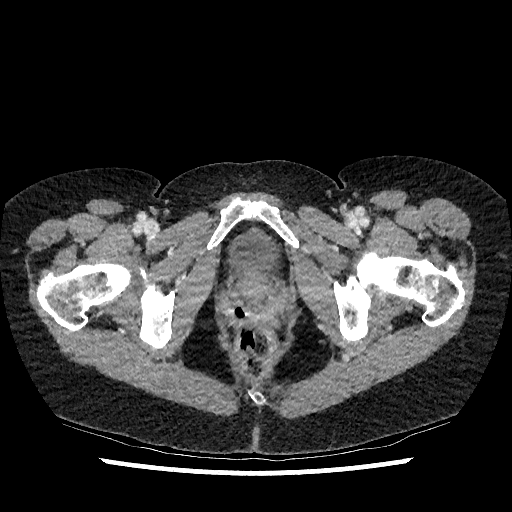
CT

The urinary bladder lies within (223,221,286,288).